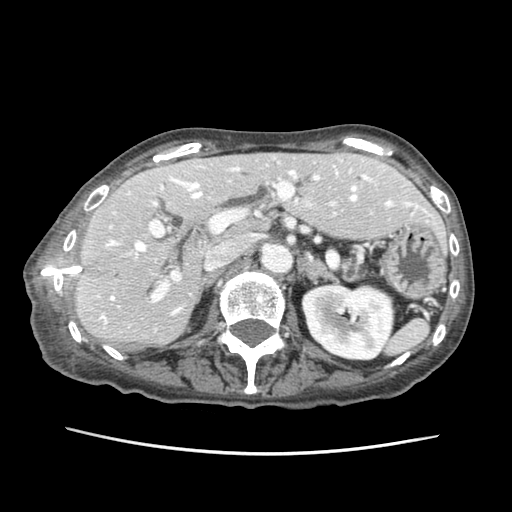
CT slice
{
  "pancreas": [
    "rect(343, 258, 360, 281)"
  ]
}